FLAIR magnetic resonance.
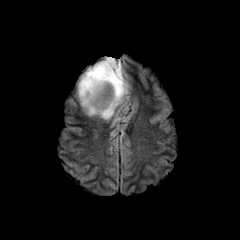
T1-weighted magnetic resonance.
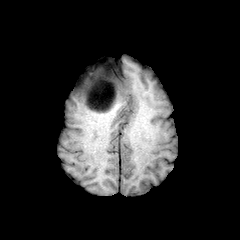
Post-contrast T1-weighted MR image.
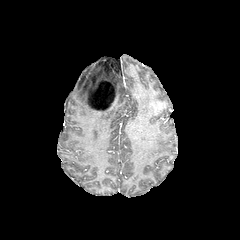
T2-weighted MR.
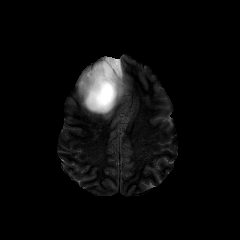
240x240 px. Brain.
<segmentation>
  <edema>box=[76, 57, 128, 119]</edema>
  <non-enhancing_tumor_core>box=[86, 59, 124, 112]</non-enhancing_tumor_core>
</segmentation>